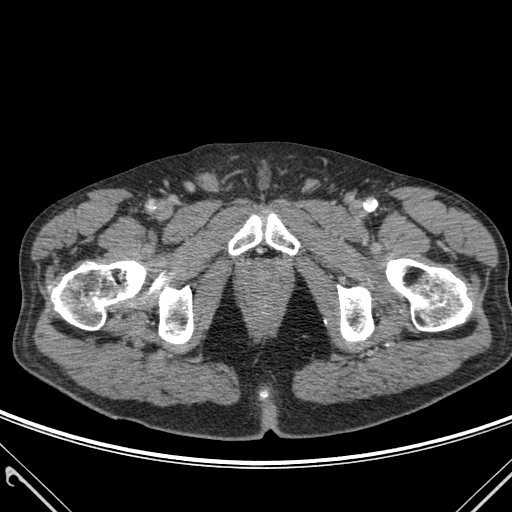

CT image

Bone: bounding box x1=229, y1=214, x2=299, y2=254; x1=159, y1=286, x2=193, y2=343; x1=337, y1=285, x2=373, y2=340; x1=51, y1=261, x2=145, y2=330; x1=386, y1=259, x2=471, y2=331; x1=150, y1=274, x2=166, y2=292.